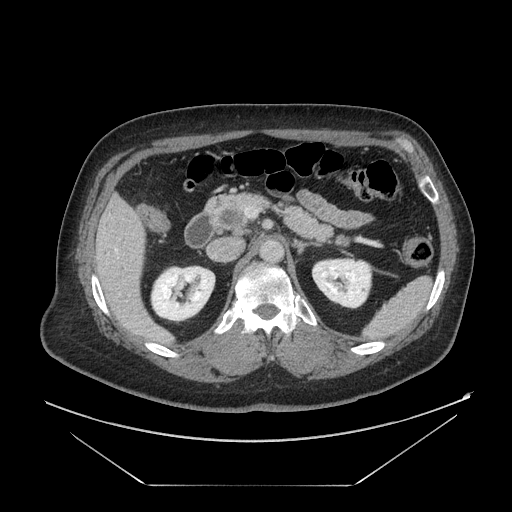 CT image
Pancreas: {"x1": 211, "y1": 193, "x2": 349, "y2": 246}.
Pancreatic tumor: {"x1": 220, "y1": 209, "x2": 242, "y2": 224}.